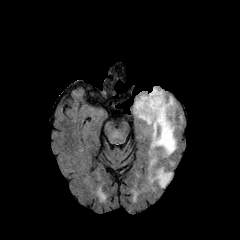
FLAIR MR image.
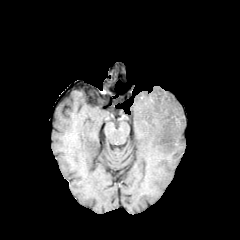
T1-weighted MR image.
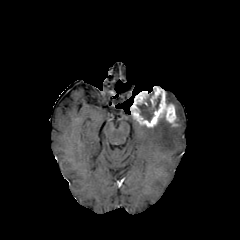
Post-contrast T1-weighted MR image.
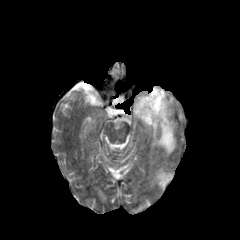
T2-weighted MRI of the same slice.
Brain
The enhancing tumor appears at (130,86,175,127). 2 edema regions are located at (150,120,176,155), (155,168,172,187). The non-enhancing tumor core appears at (137,90,160,121).